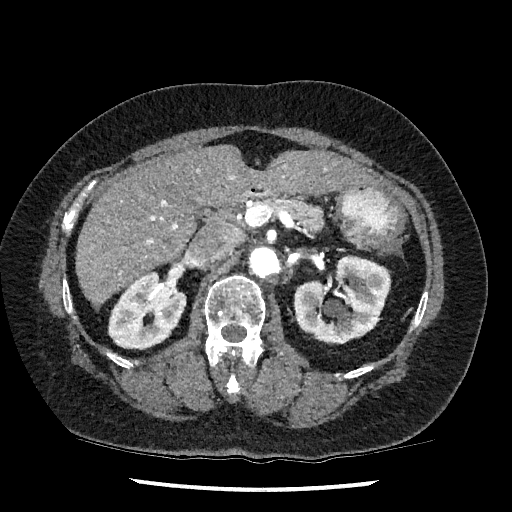
Computed tomography | Image size 512x512

Kidney: x1=109 y1=264 x2=185 y2=348, x1=294 y1=257 x2=390 y2=343.
Liver: x1=76 y1=145 x2=375 y2=307.